Computed tomography | Slice 143/174 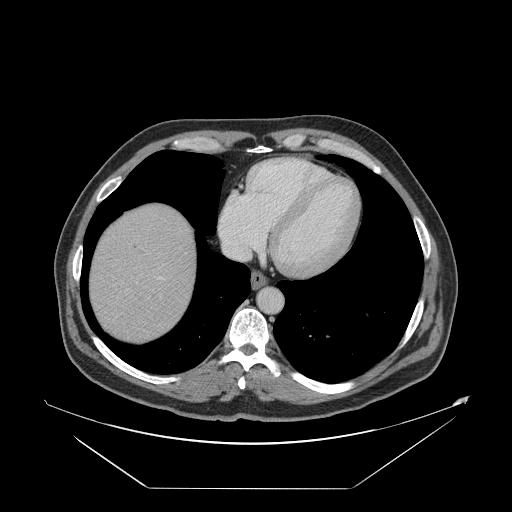 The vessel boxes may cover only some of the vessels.
• hepatic vessel: region(248, 244, 253, 246); region(226, 240, 249, 258); region(157, 277, 161, 278)